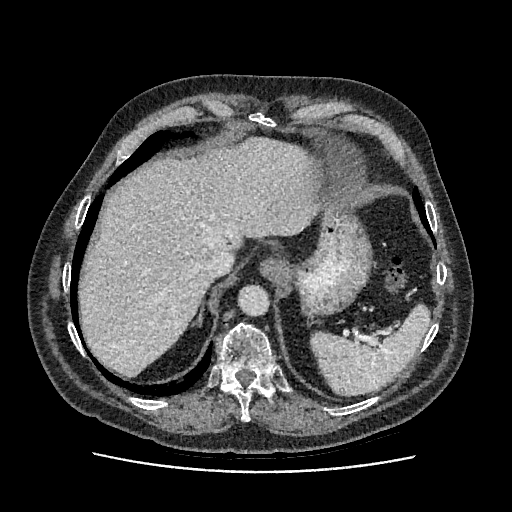
CT image. Abdomen.
{"liver": [{"x1": 79, "y1": 139, "x2": 320, "y2": 375}]}